Brain
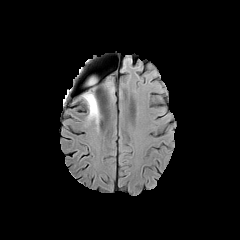
FLAIR MRI.
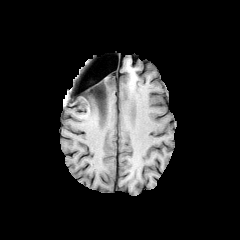
Same slice, T1-weighted magnetic resonance.
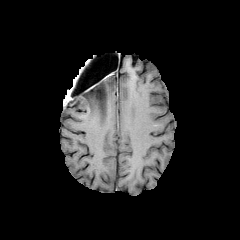
Post-contrast T1-weighted MR.
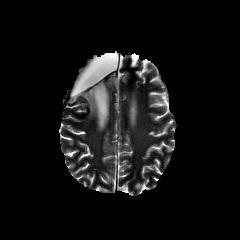
T2-weighted MR of the same slice.
Non-enhancing tumor core — region(89, 90, 101, 117).
Edema — region(80, 77, 105, 127).